Slice 118/164. CT.

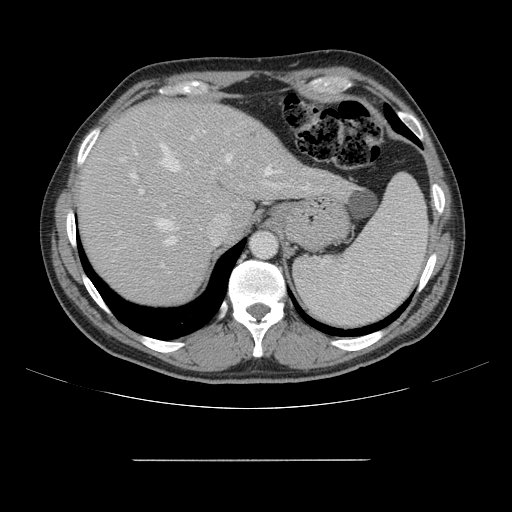 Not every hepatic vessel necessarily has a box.
Annotated regions:
• hepatic vessel (principal 15 of 18): 202 130 205 132, 139 189 143 193, 265 167 281 174, 130 172 136 177, 226 155 231 162, 133 145 136 155, 190 137 193 138, 157 219 178 230, 166 237 175 243, 266 182 284 187, 160 263 163 266, 303 183 310 191, 158 143 179 171, 196 161 201 163, 119 158 124 160